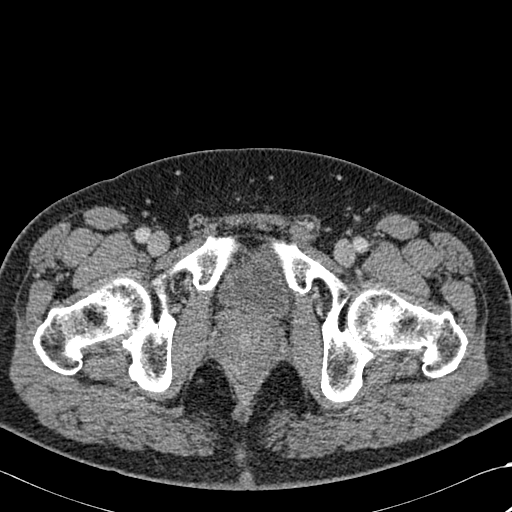

CT slice. 3 bone regions are located at <bbox>170, 237, 235, 290</bbox>, <bbox>273, 243, 467, 402</bbox>, <bbox>33, 277, 175, 392</bbox>.